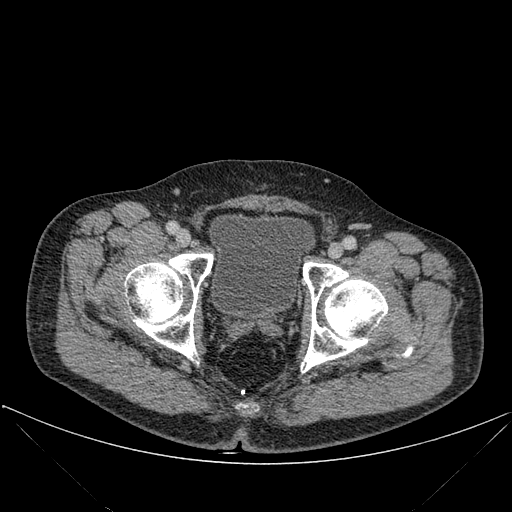

Computed tomography | 512x512 px | Pelvis

Segmented structures:
- urinary bladder: x1=208, y1=213, x2=314, y2=324
- bone: x1=125, y1=253, x2=213, y2=361; x1=237, y1=404, x2=258, y2=412; x1=404, y1=347, x2=412, y2=356; x1=301, y1=262, x2=387, y2=372